Slice 400 of 536, CT image
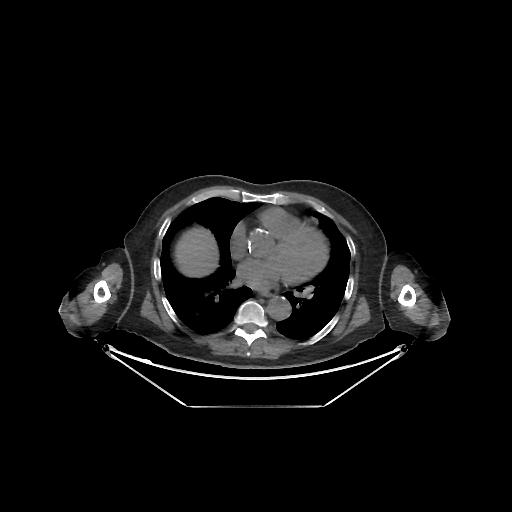

The liver is bounded by {"x1": 176, "y1": 229, "x2": 215, "y2": 276}. 2 lung regions appear at {"x1": 276, "y1": 208, "x2": 350, "y2": 340}, {"x1": 160, "y1": 197, "x2": 262, "y2": 334}. 9 bone regions are bounded by {"x1": 154, "y1": 260, "x2": 160, "y2": 278}, {"x1": 162, "y1": 298, "x2": 176, "y2": 321}, {"x1": 345, "y1": 278, "x2": 353, "y2": 298}, {"x1": 235, "y1": 301, "x2": 267, "y2": 345}, {"x1": 242, "y1": 191, "x2": 279, "y2": 202}, {"x1": 398, "y1": 284, "x2": 415, "y2": 307}, {"x1": 159, "y1": 219, "x2": 169, "y2": 235}, {"x1": 93, "y1": 280, "x2": 110, "y2": 302}, {"x1": 309, "y1": 318, "x2": 337, "y2": 343}.